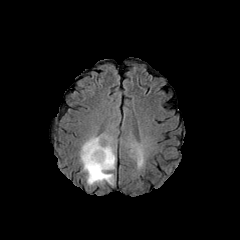
FLAIR MR image.
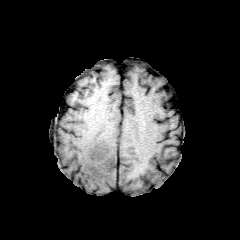
T1-weighted MRI.
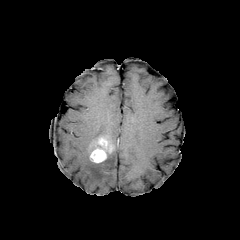
Post-contrast T1-weighted MR image.
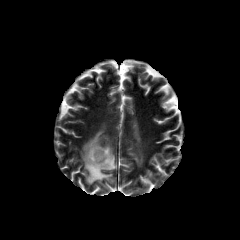
T2-weighted MRI of the same slice.
Image size 240x240 | Head
* enhancing tumor: (88,137,114,163)
* edema: (79,131,116,186), (127,141,144,167)